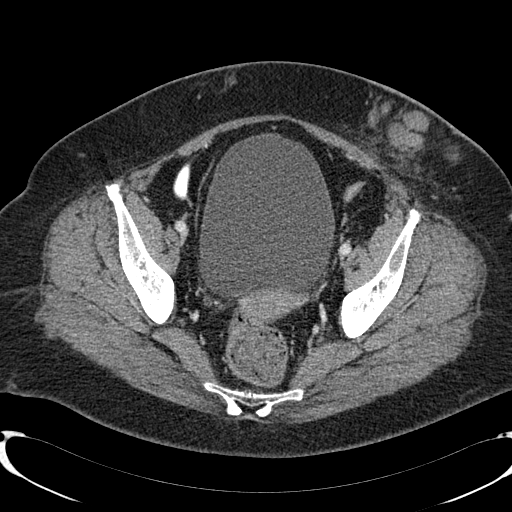 CT scan slice

Segmented structures:
• urinary bladder: rect(199, 133, 333, 297)